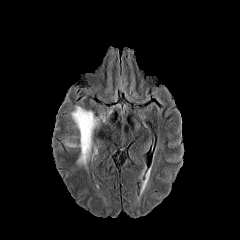
FLAIR MRI.
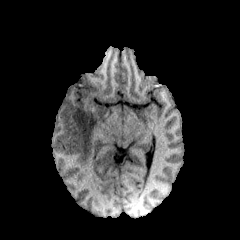
T1-weighted MR image.
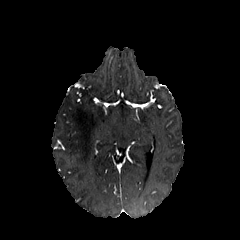
Post-contrast T1-weighted magnetic resonance.
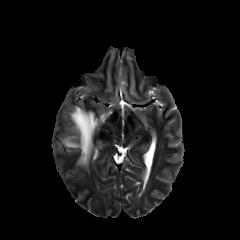
T2-weighted magnetic resonance.
Image size 240x240, Head
{"edema": ["66,106,106,169"]}